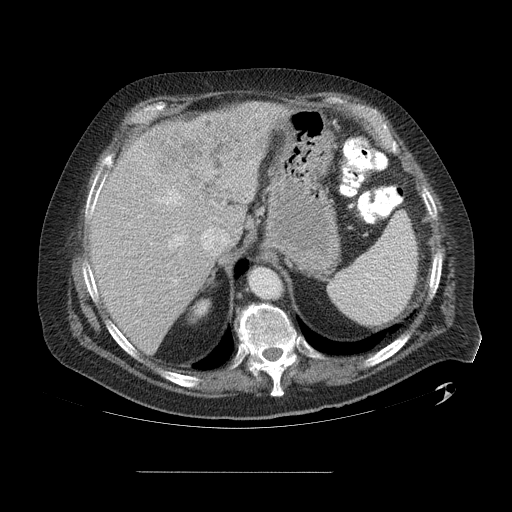
CT slice. 512x512.
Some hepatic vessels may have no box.
Liver tumor = 143 117 266 188.
Hepatic vessel = 155 188 180 203, 138 215 141 216, 171 278 177 284, 168 235 186 249, 193 237 194 239.